Image width 396 mm; Computed tomography

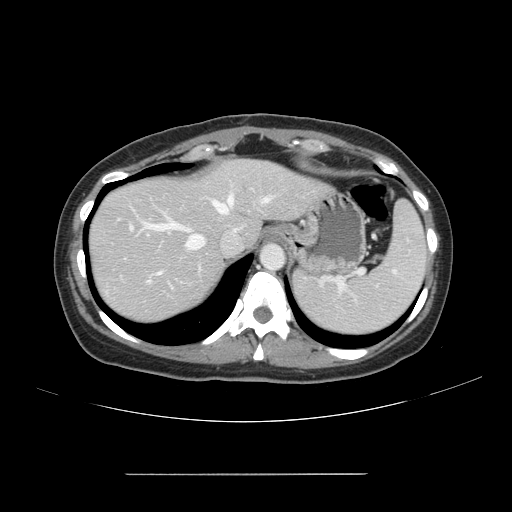
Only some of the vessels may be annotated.
hepatic_vessel:
  - [x1=262, y1=197, x2=269, y2=202]
  - [x1=144, y1=220, x2=189, y2=231]
  - [x1=130, y1=226, x2=132, y2=229]
  - [x1=157, y1=272, x2=161, y2=274]
  - [x1=213, y1=196, x2=233, y2=213]
  - [x1=185, y1=235, x2=204, y2=249]